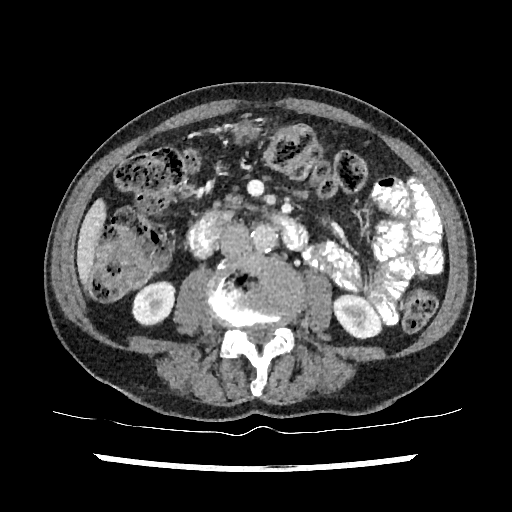

512x512 px | Computed tomography

Liver: bounding box 77,200,104,277.
Kidney: bounding box 334,296,379,336; 134,284,173,323.